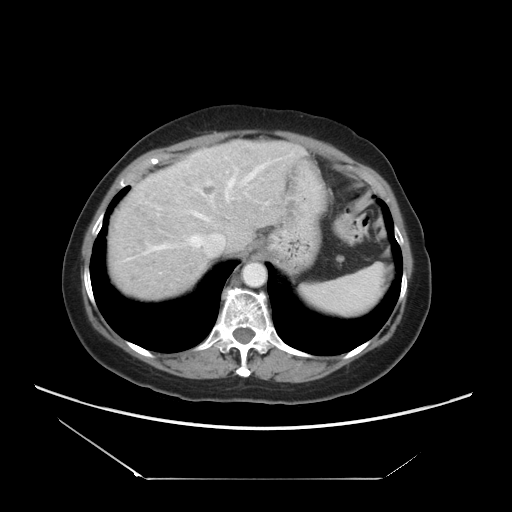
Computed tomography, Abdomen
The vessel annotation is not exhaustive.
10 hepatic vessel regions are located at l=210, t=195, r=213, b=199; l=213, t=225, r=217, b=225; l=192, t=211, r=208, b=220; l=198, t=189, r=203, b=194; l=234, t=167, r=238, b=170; l=225, t=178, r=234, b=200; l=189, t=233, r=224, b=250; l=242, t=165, r=264, b=184; l=144, t=244, r=173, b=253; l=207, t=181, r=211, b=184.